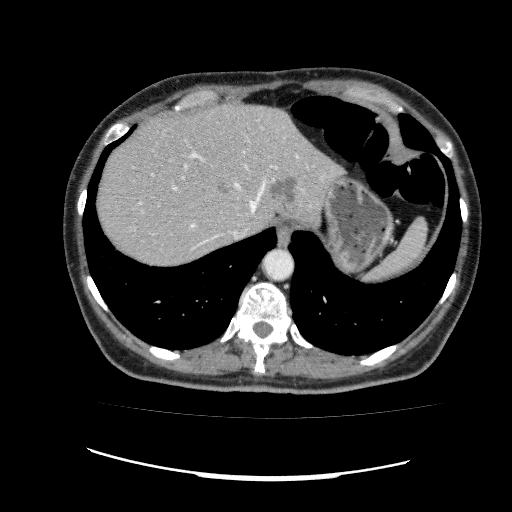 Computed tomography; Liver
2 focal liver lesion regions are located at 268 177 297 204, 217 180 231 193. The liver is bounded by 97 102 345 267.